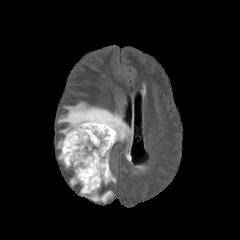
FLAIR MR.
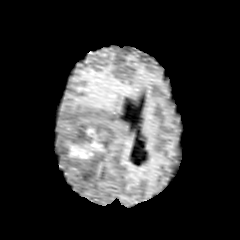
T1-weighted magnetic resonance of the same slice.
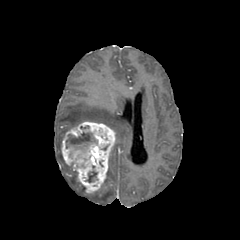
Same slice, post-contrast T1-weighted MR image.
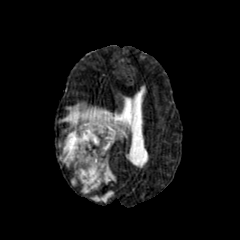
T2-weighted magnetic resonance.
The enhancing tumor is located at region(61, 120, 117, 194). 5 edema regions are bounded by region(70, 172, 76, 186); region(58, 141, 68, 169); region(105, 165, 116, 184); region(88, 191, 113, 202); region(58, 102, 128, 140). The non-enhancing tumor core is at region(68, 133, 93, 144).